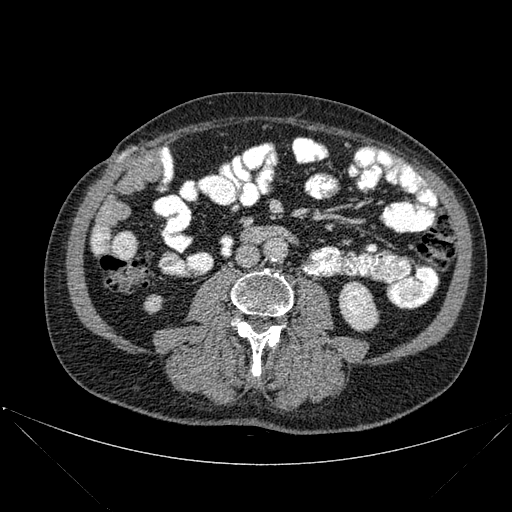 Computed tomography. Abdomen. 2 kidney regions are bounded by (339, 282, 377, 330), (145, 296, 161, 311). 2 bone regions are bounded by (231, 319, 284, 375), (231, 269, 292, 315).